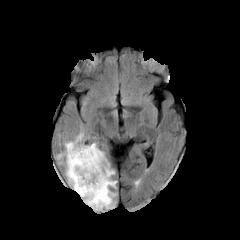
FLAIR MR image.
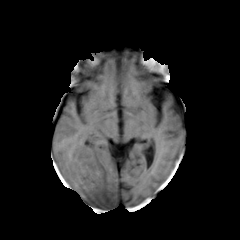
T1-weighted magnetic resonance.
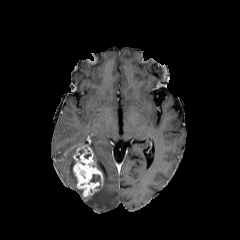
Post-contrast T1-weighted MR image of the same slice.
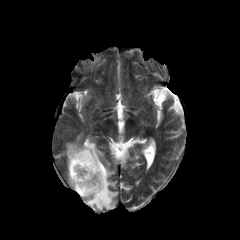
Same slice, T2-weighted MR image.
<segmentation>
  <non-enhancing_tumor_core>(91, 175, 100, 181), (96, 160, 106, 182)</non-enhancing_tumor_core>
  <edema>(56, 132, 89, 186), (83, 136, 117, 210)</edema>
  <enhancing_tumor>(72, 139, 104, 200)</enhancing_tumor>
</segmentation>